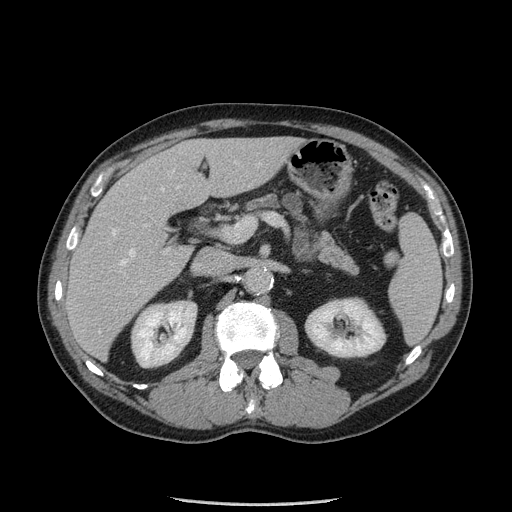 512x512 | CT slice
Segmented structures:
• pancreatic tumor: [283,193,302,213]
• pancreas: [244,193,359,276]